Image size 512x512. CT scan slice. Image width 360 mm.

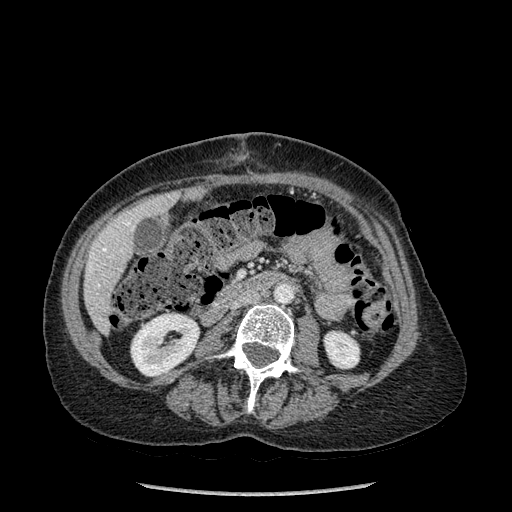
Segmented structures:
• kidney: {"x1": 324, "y1": 332, "x2": 358, "y2": 368}, {"x1": 131, "y1": 314, "x2": 199, "y2": 375}
• liver: {"x1": 84, "y1": 193, "x2": 178, "y2": 335}
• bone: {"x1": 214, "y1": 303, "x2": 298, "y2": 412}